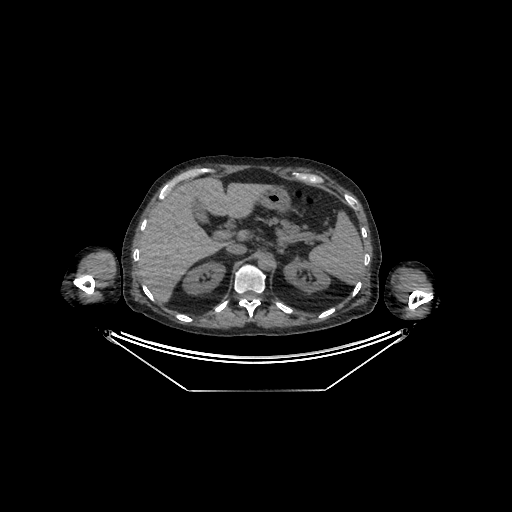 CT slice
kidney:
  - [283,257,330,294]
  - [182,261,225,294]
liver:
  - [238,231,248,240]
  - [136,177,272,303]